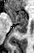 Magnetic resonance. Medial temporal lobe.

The anterior hippocampus appears at 7:8:27:24. The posterior hippocampus is located at 15:23:27:33.